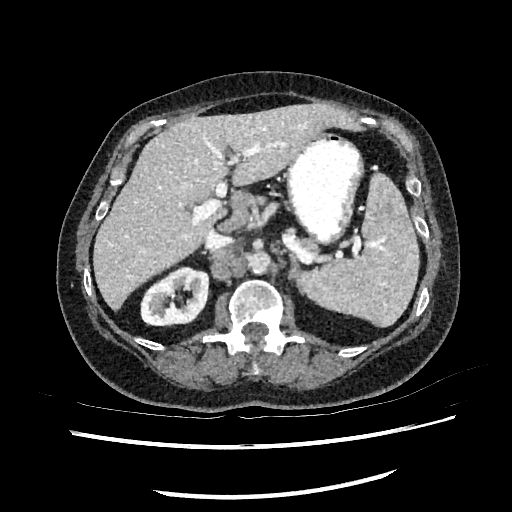

Computed tomography; Liver
Kidney = l=141, t=268, r=207, b=325.
Liver = l=94, t=102, r=365, b=309.